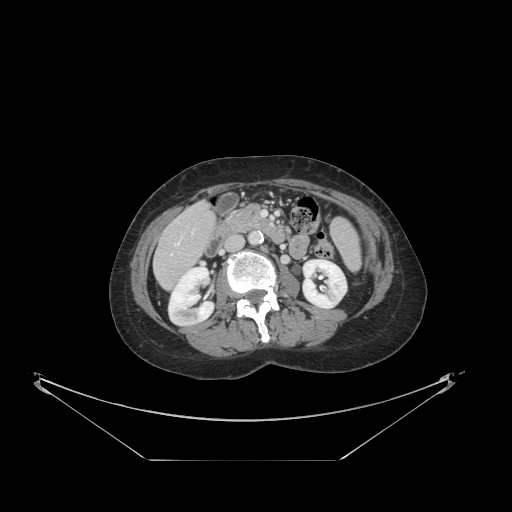
CT

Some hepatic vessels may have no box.
hepatic_vessel:
  - left=175, top=239, right=180, bottom=245